CT scan slice

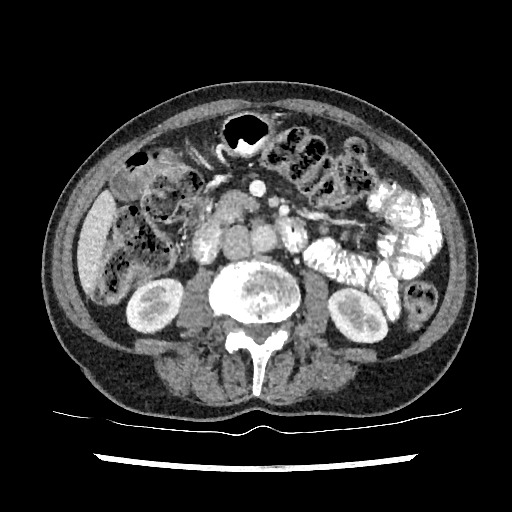 liver: <box>78,191,113,293</box> | kidney: <box>127,280,182,331</box>, <box>329,290,386,341</box>